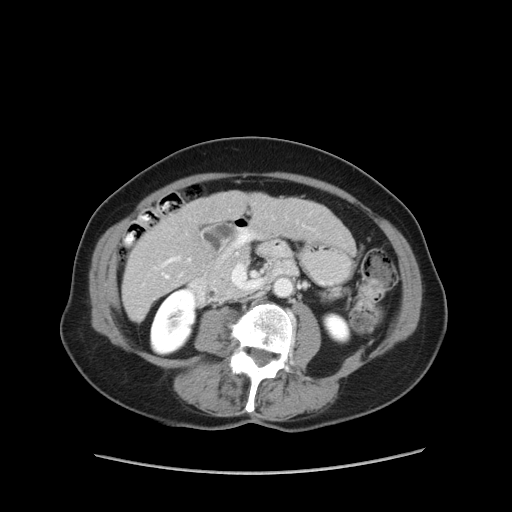 Computed tomography
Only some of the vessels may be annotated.
hepatic_vessel:
  - rect(154, 256, 180, 269)
  - rect(164, 274, 167, 277)
  - rect(187, 259, 190, 261)